Image size 240x240, Field of view 240x240 mm, Head, Slice index 87
FLAIR MRI.
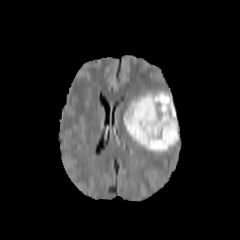
T1-weighted MR image.
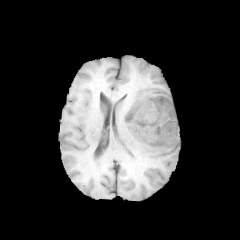
Post-contrast T1-weighted MRI.
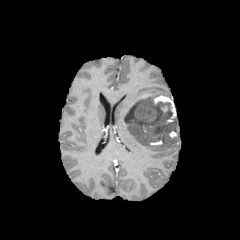
T2-weighted MRI.
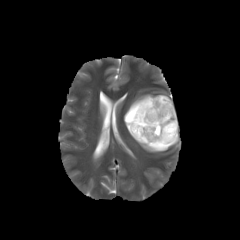
Non-enhancing tumor core: bounding box {"x1": 125, "y1": 97, "x2": 178, "y2": 148}.
Enhancing tumor: bounding box {"x1": 169, "y1": 128, "x2": 179, "y2": 138}, {"x1": 153, "y1": 95, "x2": 176, "y2": 124}, {"x1": 149, "y1": 139, "x2": 162, "y2": 145}.
Edema: bounding box {"x1": 124, "y1": 121, "x2": 166, "y2": 152}, {"x1": 125, "y1": 91, "x2": 160, "y2": 116}.